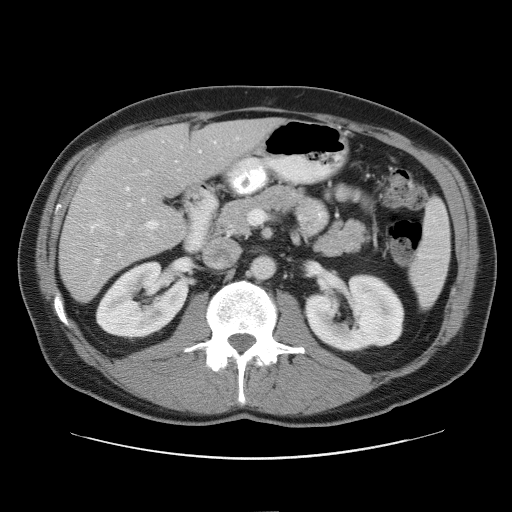

512x512 | CT scan slice | Abdomen
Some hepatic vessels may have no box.
partial: true
hepatic_vessel:
  # 15 of 19 shown
  - x1=93 y1=252 x2=99 y2=263
  - x1=125 y1=187 x2=128 y2=191
  - x1=235 y1=137 x2=237 y2=139
  - x1=142 y1=171 x2=148 y2=174
  - x1=145 y1=220 x2=164 y2=229
  - x1=117 y1=253 x2=120 y2=256
  - x1=213 y1=141 x2=215 y2=143
  - x1=89 y1=220 x2=108 y2=231
  - x1=127 y1=204 x2=129 y2=206
  - x1=141 y1=199 x2=144 y2=202
  - x1=148 y1=234 x2=151 y2=237
  - x1=97 y1=243 x2=104 y2=249
  - x1=117 y1=231 x2=122 y2=235
  - x1=140 y1=244 x2=143 y2=248
  - x1=133 y1=159 x2=136 y2=161